Head | Image size 240x240
FLAIR magnetic resonance.
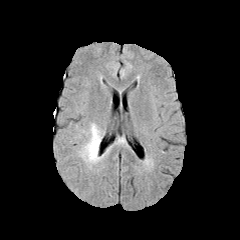
T1-weighted MR image.
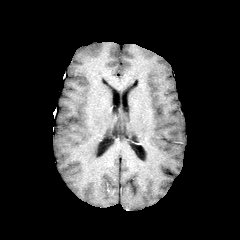
Post-contrast T1-weighted MRI.
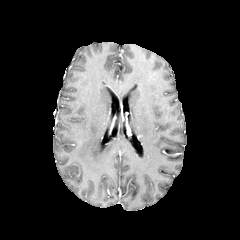
T2-weighted MR image.
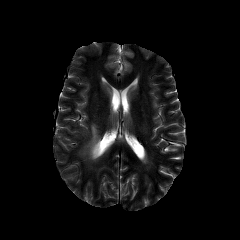
The edema is located at bbox=[76, 123, 111, 165].